CT.
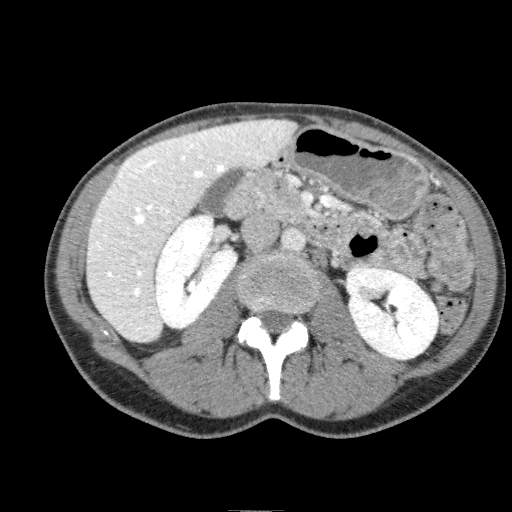
Annotated regions:
* kidney: rect(156, 216, 236, 327); rect(347, 267, 438, 359)
* liver: rect(85, 118, 297, 342)